Liver, CT slice
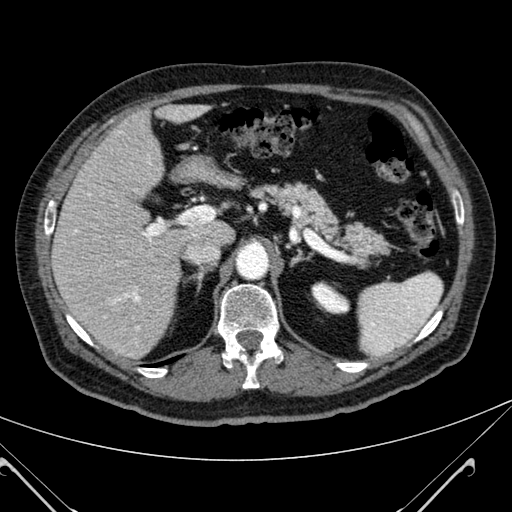

* liver: (160, 102, 208, 121), (50, 115, 229, 355)
* kidney: (313, 284, 347, 312)